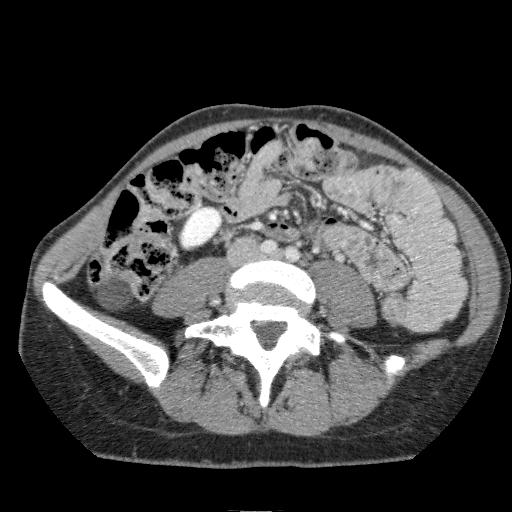

CT slice. Abdomen. {
  "kidney": [
    "<bbox>182, 208, 220, 246</bbox>"
  ]
}